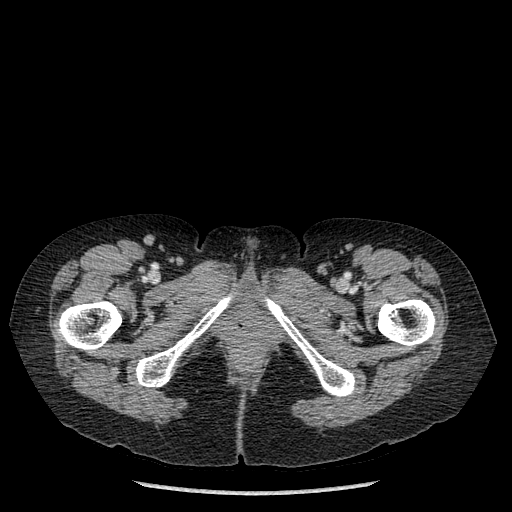 512x512 px; CT
bone: 378, 299, 435, 348; 262, 297, 355, 396; 135, 292, 236, 387; 55, 300, 121, 352